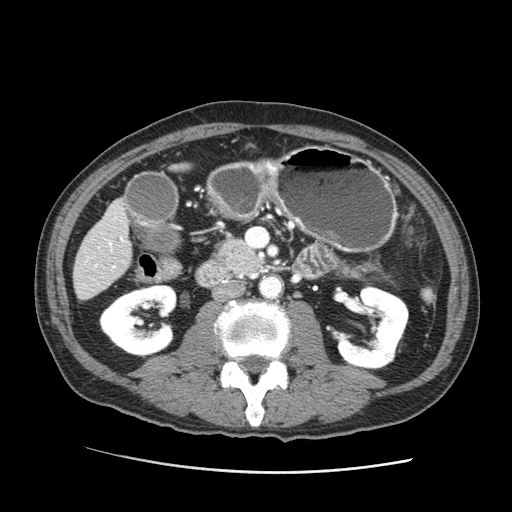

Abdomen, CT

Findings:
* pancreas: 328 256 378 280, 216 238 260 276